Head, Image width 240 mm, Image size 240x240
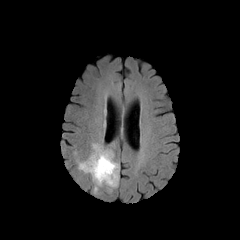
FLAIR MR image.
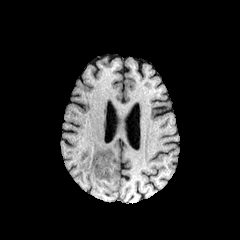
T1-weighted MR.
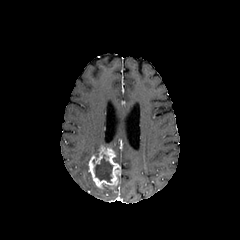
Post-contrast T1-weighted MR.
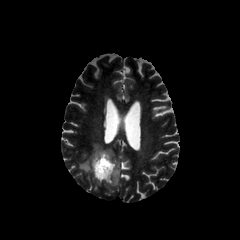
T2-weighted MRI.
Enhancing tumor at x1=88 y1=145 x2=120 y2=188.
Non-enhancing tumor core at x1=93 y1=154 x2=114 y2=183.
Edema at x1=76 y1=142 x2=99 y2=174.